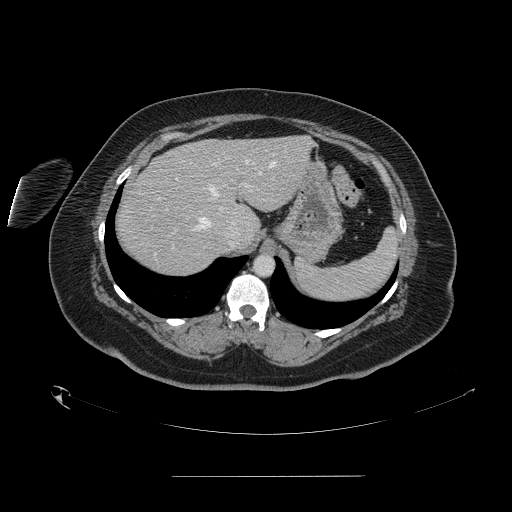 Computed tomography, 512x512 px, Abdomen
Segmented structures:
* spleen: 295,228,398,302